FLAIR MRI.
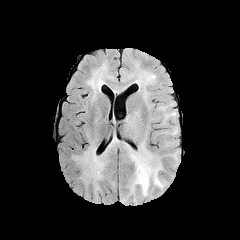
T1-weighted MR image.
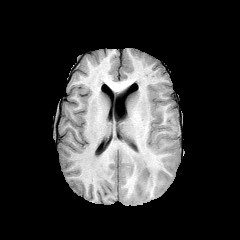
Post-contrast T1-weighted MRI.
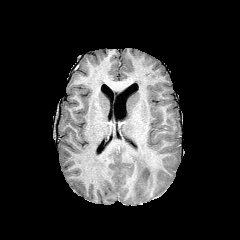
T2-weighted MR image.
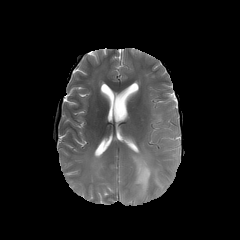
Head
2 edema regions are located at box(128, 148, 164, 196); box(78, 144, 104, 182).